Slice 180 of 244, CT scan slice 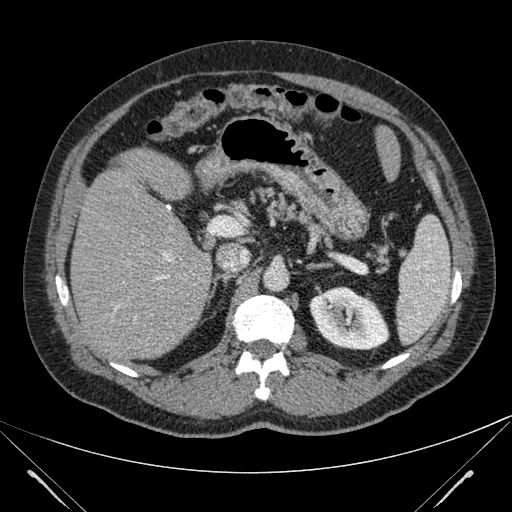

liver: box(66, 148, 209, 369); box(376, 126, 399, 180) | kidney: box(311, 288, 388, 348)